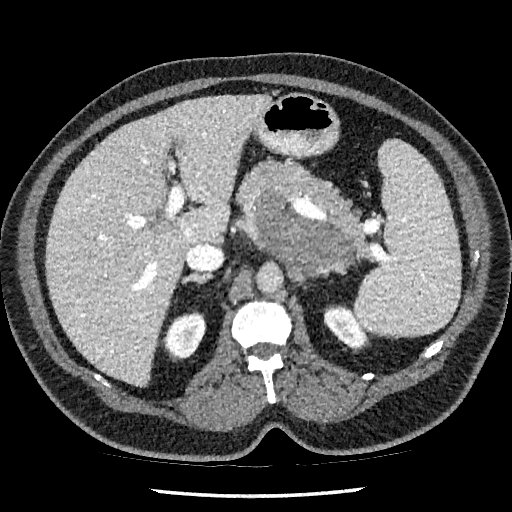
Image size 512x512; CT scan slice
{"kidney": ["left=325, top=308, right=365, bottom=346", "left=166, top=314, right=204, bottom=357"], "liver_lesion": ["left=173, top=139, right=182, bottom=146"], "liver": ["left=46, top=95, right=269, bottom=385"]}